Slice index 555. 512x512 px. CT slice. Chest.

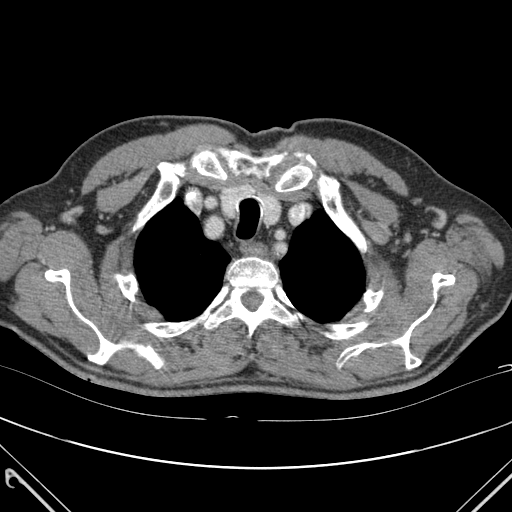

• bone: x1=45, y1=269, x2=121, y2=364; x1=276, y1=165, x2=312, y2=191; x1=116, y1=275, x2=137, y2=300; x1=276, y1=286, x2=292, y2=306; x1=432, y1=273, x2=454, y2=297; x1=342, y1=343, x2=379, y2=358; x1=192, y1=146, x2=252, y2=179; x1=318, y1=175, x2=365, y2=249; x1=136, y1=346, x2=162, y2=368; x1=326, y1=322, x2=367, y2=338; x1=262, y1=155, x2=283, y2=164; x1=393, y1=305, x2=433, y2=368; x1=145, y1=257, x2=296, y2=336; x1=364, y1=290, x2=382, y2=311; x1=138, y1=162, x2=184, y2=226
• lung: x1=134, y1=199, x2=230, y2=321; x1=279, y1=210, x2=364, y2=322